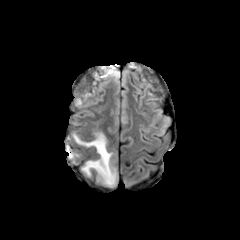
FLAIR MR image.
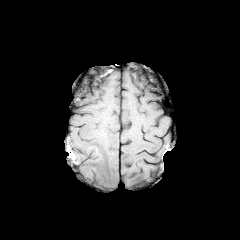
T1-weighted MR.
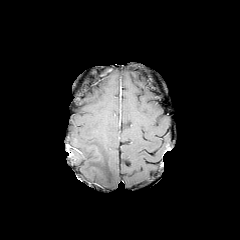
Same slice, post-contrast T1-weighted magnetic resonance.
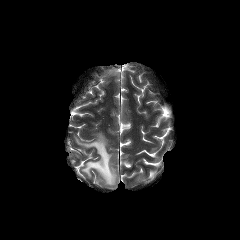
T2-weighted magnetic resonance of the same slice.
Image size 240x240.
edema:
  - region(73, 132, 117, 186)
  - region(108, 70, 117, 79)